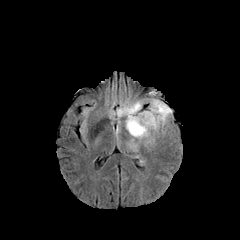
FLAIR MR.
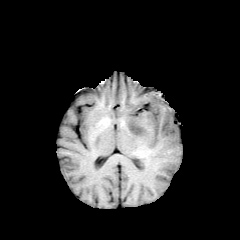
T1-weighted magnetic resonance.
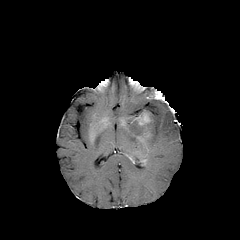
Post-contrast T1-weighted MR image of the same slice.
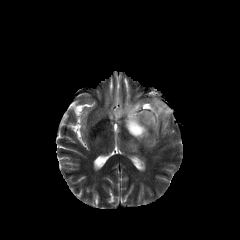
T2-weighted magnetic resonance.
Brain, 240x240
Enhancing tumor = box=[137, 114, 148, 124].
Edema = box=[117, 95, 172, 152].
Non-enhancing tumor core = box=[131, 117, 142, 132].